FLAIR MR image.
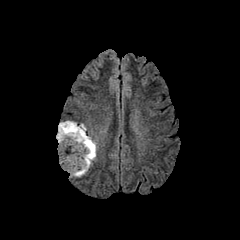
T1-weighted MR image.
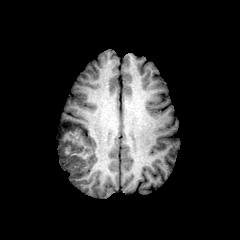
Post-contrast T1-weighted MR.
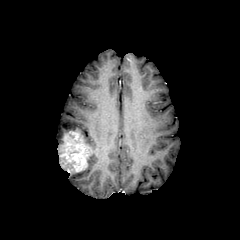
T2-weighted MR image.
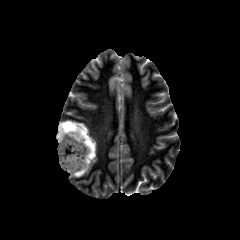
Head
Findings:
* edema: 65,120,85,127; 71,126,97,177
* non-enhancing tumor core: 58,122,79,138; 59,145,78,154; 73,128,94,161
* enhancing tumor: 60,131,90,173